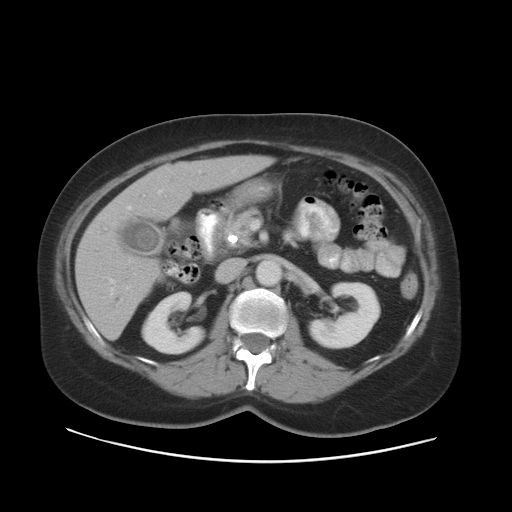 Abdomen | 512x512 | CT slice
{"pancreas": [{"x1": 217, "y1": 209, "x2": 261, "y2": 250}]}